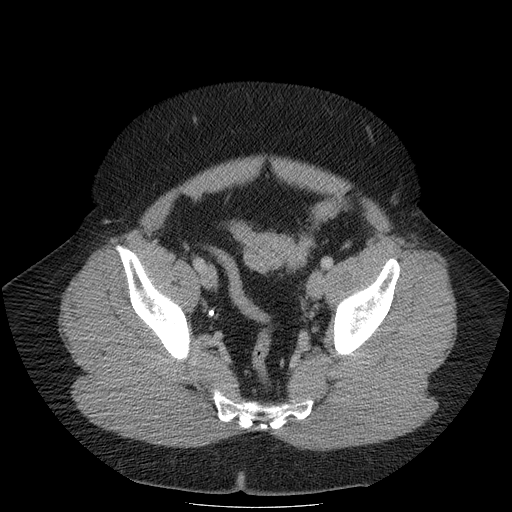

Image size 512x512 | Computed tomography
The colon tumor is bounded by [x1=245, y1=234, x2=293, y2=271].